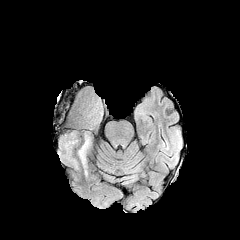
FLAIR magnetic resonance.
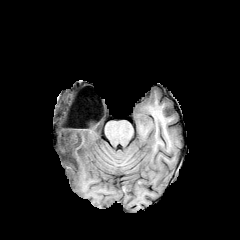
T1-weighted magnetic resonance.
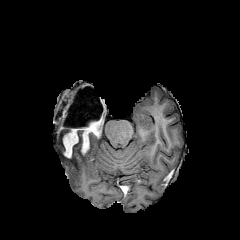
Post-contrast T1-weighted MR image.
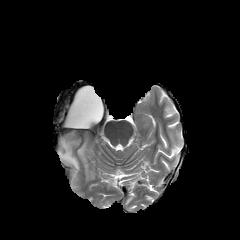
T2-weighted MR image.
Head
Edema at {"x1": 60, "y1": 152, "x2": 78, "y2": 168}, {"x1": 77, "y1": 150, "x2": 88, "y2": 176}.
Enhancing tumor at {"x1": 63, "y1": 132, "x2": 77, "y2": 157}, {"x1": 82, "y1": 132, "x2": 89, "y2": 154}, {"x1": 84, "y1": 121, "x2": 99, "y2": 130}.
Non-enhancing tumor core at {"x1": 75, "y1": 96, "x2": 101, "y2": 125}, {"x1": 70, "y1": 126, "x2": 98, "y2": 155}.